Slice 74/155
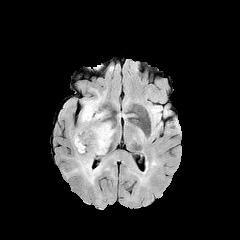
FLAIR MR image.
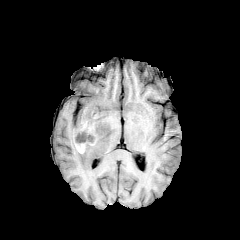
T1-weighted magnetic resonance.
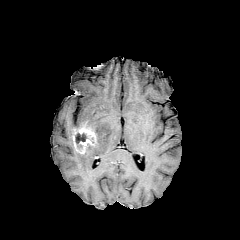
Post-contrast T1-weighted MR image.
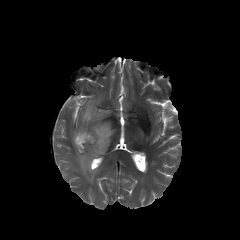
T2-weighted MR image.
The enhancing tumor is at {"x1": 72, "y1": 128, "x2": 96, "y2": 153}. The non-enhancing tumor core lies within {"x1": 76, "y1": 133, "x2": 86, "y2": 143}. 2 edema regions appear at {"x1": 77, "y1": 122, "x2": 115, "y2": 184}, {"x1": 79, "y1": 92, "x2": 107, "y2": 123}.